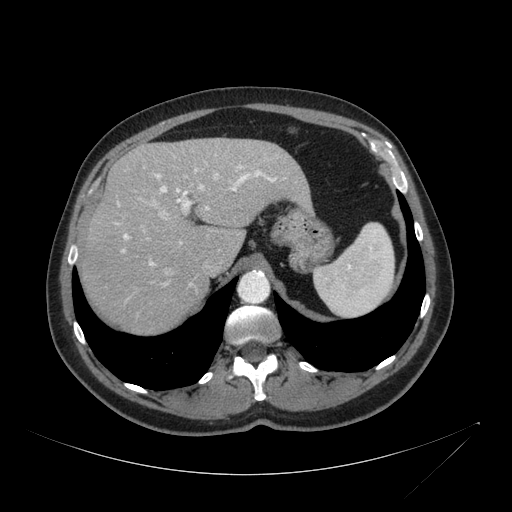 512x512. Computed tomography. • liver: (left=81, top=139, right=314, bottom=333)